Computed tomography. Image size 512x512.
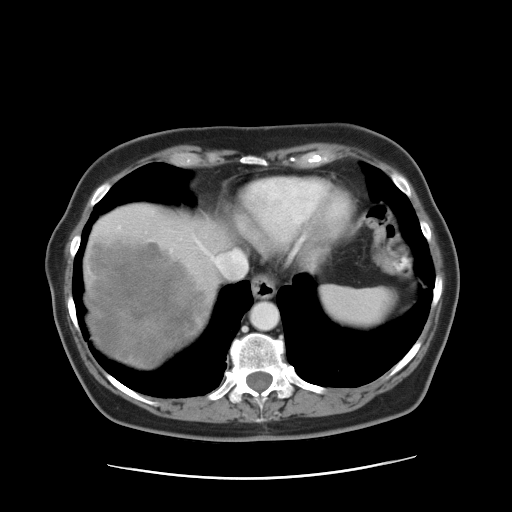

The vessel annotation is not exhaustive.
<segmentation>
  <hepatic_vessel>(left=196, top=240, right=246, bottom=277)</hepatic_vessel>
  <liver_tumor>(left=86, top=235, right=210, bottom=366)</liver_tumor>
</segmentation>